Image width 240 mm | Slice 100 of 155 | 240x240
FLAIR MR.
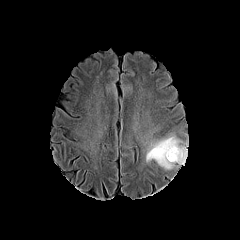
T1-weighted magnetic resonance.
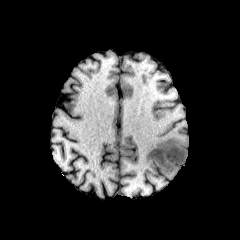
Post-contrast T1-weighted MR.
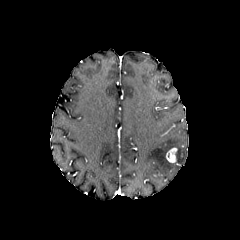
T2-weighted MR.
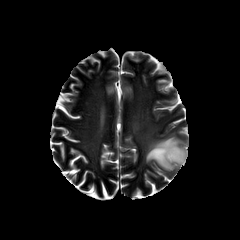
Findings:
* edema: 146 137 188 169
* enhancing tumor: 166 148 176 162